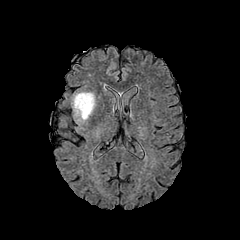
FLAIR magnetic resonance.
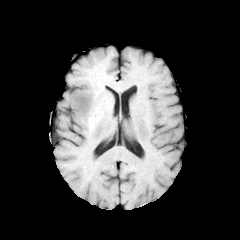
T1-weighted magnetic resonance.
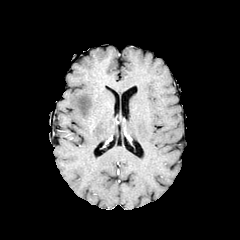
Post-contrast T1-weighted MR.
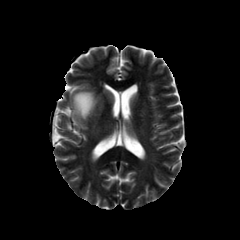
T2-weighted MR image.
Head
The edema is bounded by (72, 92, 95, 119).